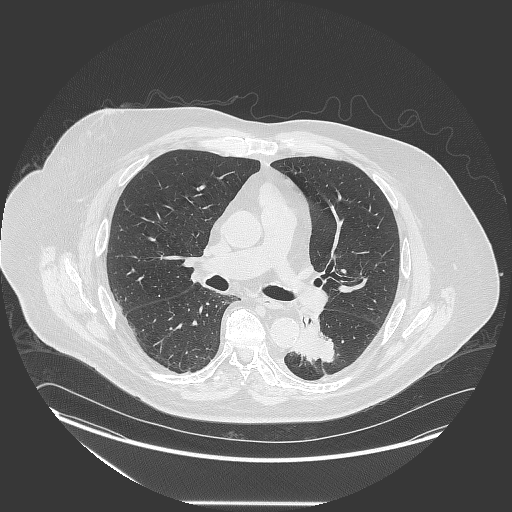
Thorax, CT
Annotated regions:
- lung tumor: box=[287, 307, 339, 366]